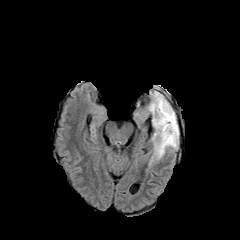
FLAIR MR image.
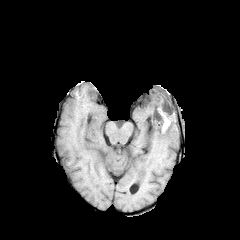
T1-weighted MR.
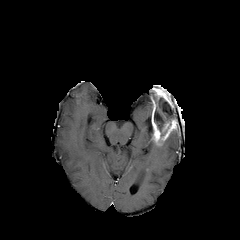
Post-contrast T1-weighted MRI.
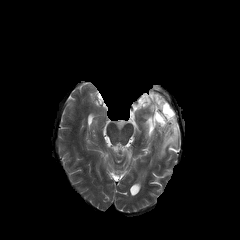
T2-weighted MRI.
Head.
enhancing tumor: x1=150 y1=86 x2=178 y2=143 | non-enhancing tumor core: x1=154 y1=98 x2=175 y2=135 | edema: x1=149 y1=134 x2=179 y2=164, x1=144 y1=104 x2=151 y2=116